CT
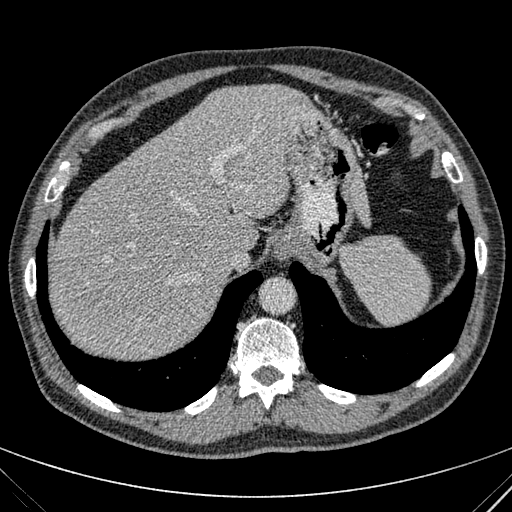 Liver at <box>48,84,321,358</box>, <box>350,165,370,228</box>.